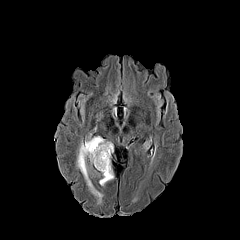
FLAIR MR.
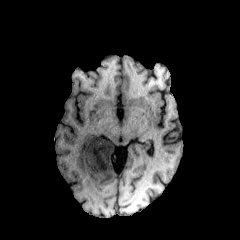
Same slice, T1-weighted magnetic resonance.
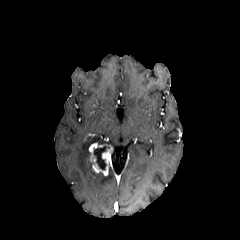
Same slice, post-contrast T1-weighted magnetic resonance.
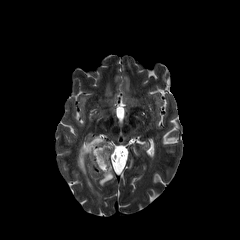
Same slice, T2-weighted MR image.
240x240 px | Head
Enhancing tumor: 87,139,113,176.
Non-enhancing tumor core: 94,146,106,170.
Edema: 99,172,113,185; 75,136,103,202.